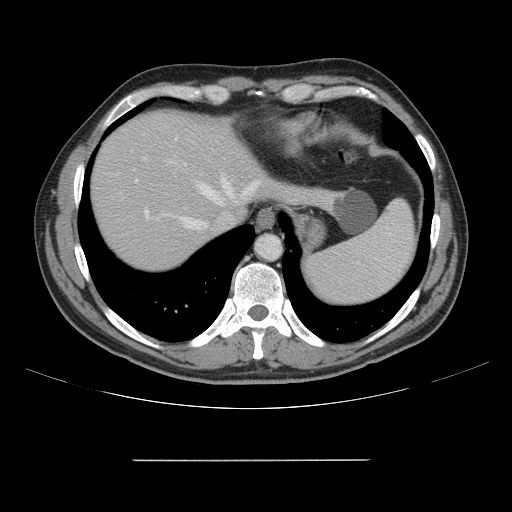

Computed tomography
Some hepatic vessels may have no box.
* hepatic vessel: box=[143, 157, 146, 158]; box=[173, 162, 175, 163]; box=[160, 214, 163, 215]; box=[168, 159, 170, 160]; box=[199, 184, 222, 204]; box=[222, 178, 233, 196]; box=[243, 181, 260, 196]; box=[181, 217, 207, 228]; box=[144, 209, 148, 218]; box=[135, 180, 137, 181]